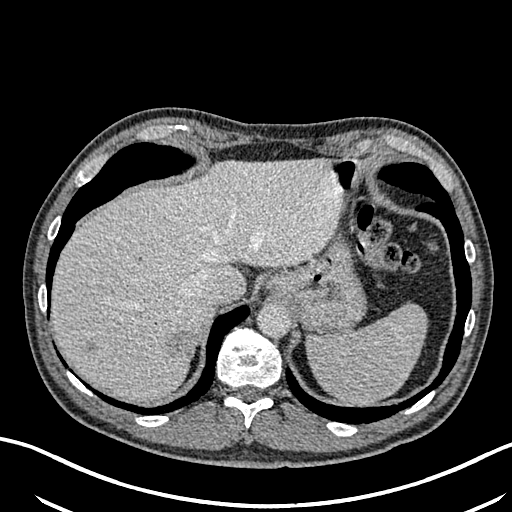

Computed tomography

The liver appears at {"x1": 51, "y1": 157, "x2": 340, "y2": 400}. 2 hepatic lesion regions appear at {"x1": 85, "y1": 341, "x2": 95, "y2": 351}, {"x1": 166, "y1": 331, "x2": 190, "y2": 358}.